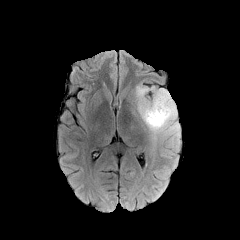
FLAIR magnetic resonance.
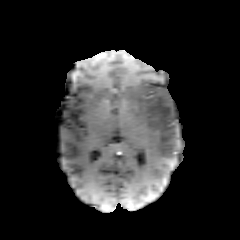
Same slice, T1-weighted magnetic resonance.
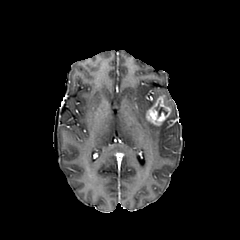
Post-contrast T1-weighted magnetic resonance.
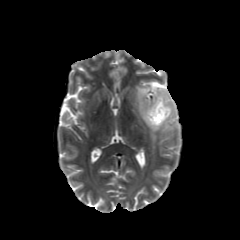
T2-weighted MRI of the same slice.
Brain.
non-enhancing tumor core: [x1=157, y1=105, x2=167, y2=115] | edema: [x1=134, y1=82, x2=181, y2=159] | enhancing tumor: [x1=146, y1=94, x2=171, y2=126]